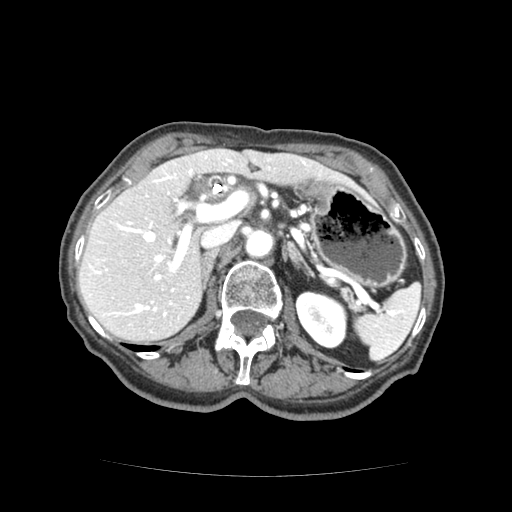
Abdomen, Computed tomography

Annotated regions:
* pancreas: rect(341, 287, 352, 302)